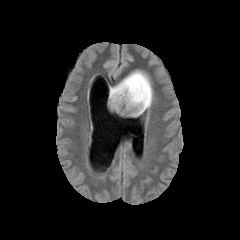
FLAIR MR.
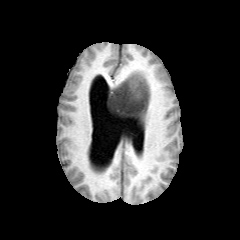
Same slice, T1-weighted MR.
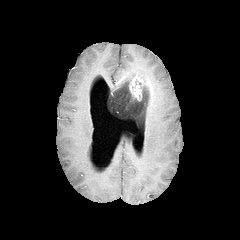
Post-contrast T1-weighted MR of the same slice.
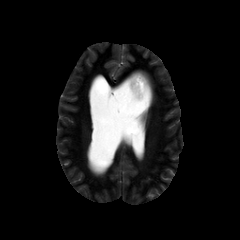
T2-weighted MRI.
Brain
Edema: bounding box [x1=109, y1=68, x2=157, y2=112].
Enhancing tumor: bounding box [x1=127, y1=72, x2=150, y2=101].
Non-enhancing tumor core: bounding box [x1=107, y1=81, x2=149, y2=120].